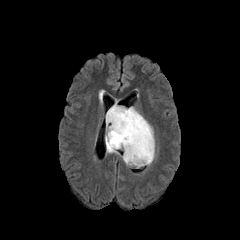
FLAIR magnetic resonance.
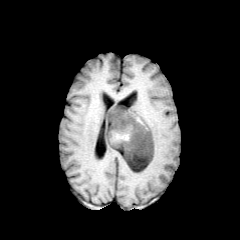
T1-weighted MRI of the same slice.
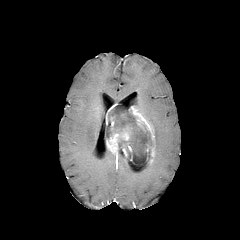
Post-contrast T1-weighted MR image.
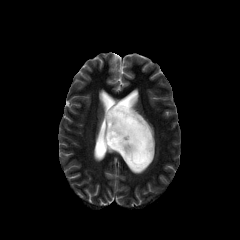
Same slice, T2-weighted MR.
Head
The non-enhancing tumor core appears at <box>106,105,153,167</box>. 3 enhancing tumor regions appear at <box>129,106,154,141</box>, <box>149,146,154,163</box>, <box>106,117,131,157</box>. 2 edema regions are bounded by <box>115,152,134,167</box>, <box>153,137,157,161</box>.